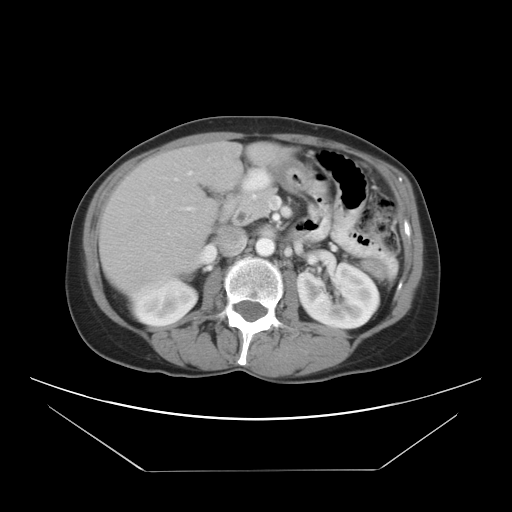

Liver | CT scan slice

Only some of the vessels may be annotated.
Segmented structures:
- hepatic vessel: [x1=167, y1=232, x2=169, y2=233], [x1=164, y1=209, x2=167, y2=212], [x1=157, y1=254, x2=159, y2=259], [x1=237, y1=149, x2=238, y2=151], [x1=187, y1=206, x2=195, y2=210], [x1=223, y1=157, x2=226, y2=159], [x1=186, y1=171, x2=189, y2=174], [x1=175, y1=258, x2=186, y2=266], [x1=205, y1=208, x2=208, y2=209], [x1=149, y1=195, x2=153, y2=203], [x1=182, y1=198, x2=184, y2=201], [x1=175, y1=177, x2=177, y2=178], [x1=251, y1=147, x2=265, y2=161], [x1=165, y1=269, x2=168, y2=271], [x1=178, y1=205, x2=186, y2=209]